CT scan slice, 512x512 px 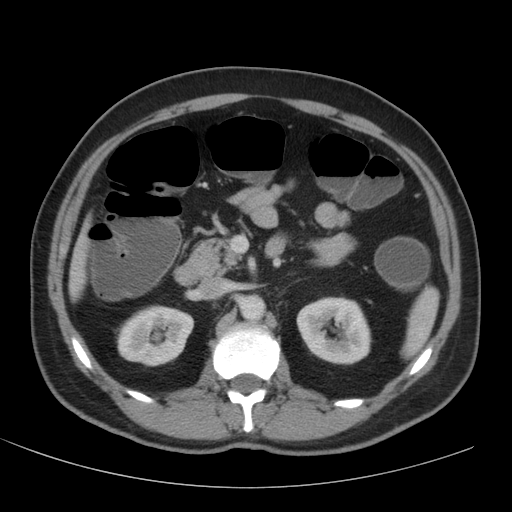 liver:
  - rect(70, 234, 86, 294)
kidney:
  - rect(297, 298, 370, 363)
  - rect(118, 306, 193, 365)